Slice 405 of 771. CT. 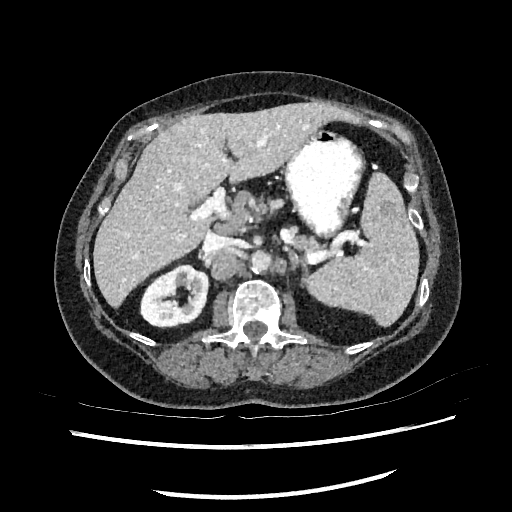 Segmented structures:
• kidney: 141:266:207:325
• liver: 93:102:357:308